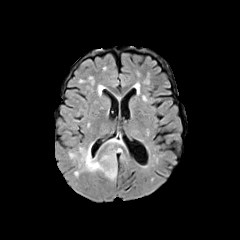
FLAIR magnetic resonance.
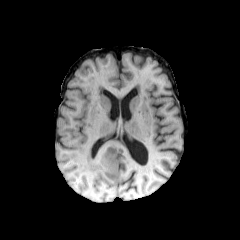
T1-weighted MR.
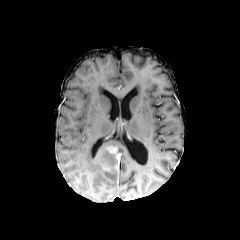
Post-contrast T1-weighted MR image.
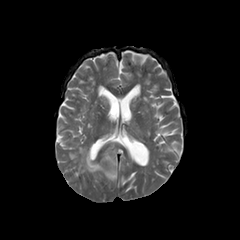
T2-weighted MRI.
Brain
edema:
  - {"x1": 78, "y1": 141, "x2": 116, "y2": 180}
  - {"x1": 69, "y1": 152, "x2": 77, "y2": 160}
  - {"x1": 101, "y1": 132, "x2": 125, "y2": 153}
non-enhancing_tumor_core:
  - {"x1": 98, "y1": 145, "x2": 117, "y2": 174}
enhancing_tumor:
  - {"x1": 106, "y1": 146, "x2": 121, "y2": 172}